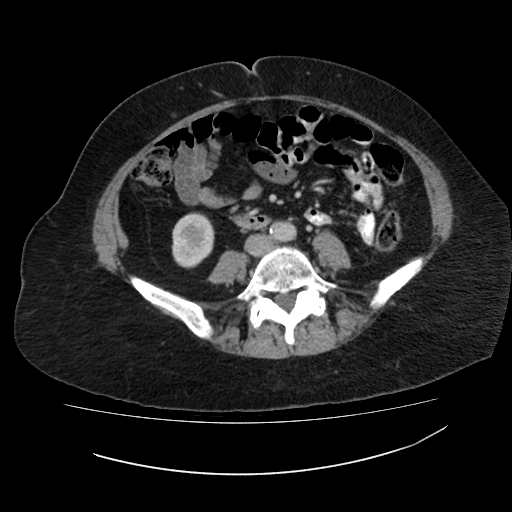
Computed tomography
Kidney — x1=172 y1=213 x2=213 y2=267.